Liver; CT slice; Slice 117/168; 512x512 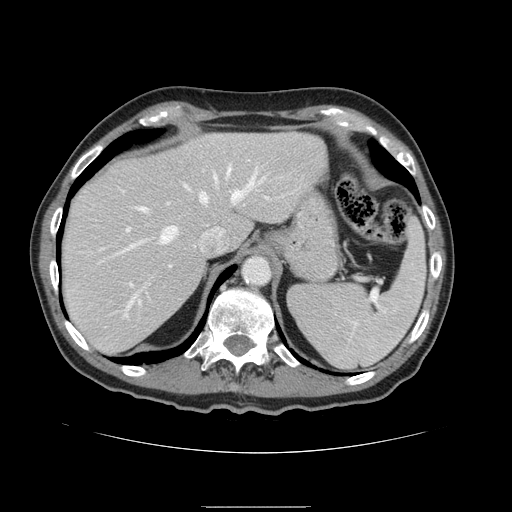
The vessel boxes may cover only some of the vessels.
15 hepatic vessel regions are bounded by 261:177:265:179, 169:264:171:266, 231:173:257:202, 185:184:188:187, 127:227:130:231, 122:242:140:251, 200:192:207:202, 266:197:268:198, 129:293:140:306, 227:167:230:174, 159:226:177:242, 138:206:147:210, 210:213:215:215, 199:226:228:252, 214:174:217:181.